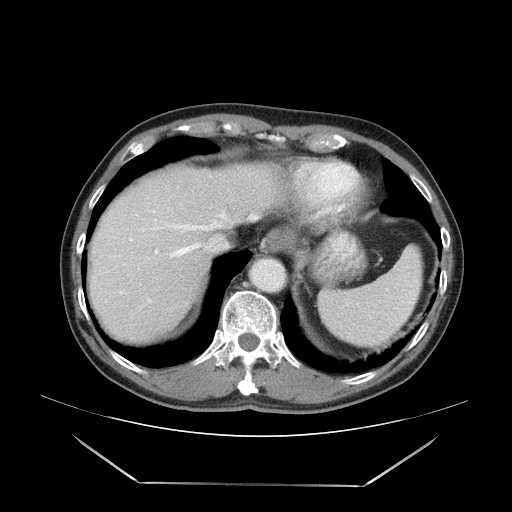

Computed tomography, Abdomen

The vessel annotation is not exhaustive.
Hepatic vessel — bbox=[182, 220, 221, 231]; bbox=[249, 212, 257, 218]; bbox=[177, 248, 189, 254]; bbox=[191, 246, 196, 247].